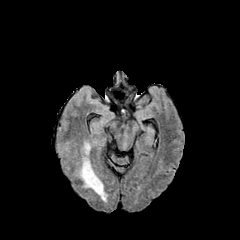
FLAIR MR.
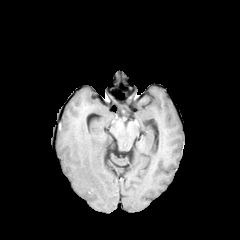
Same slice, T1-weighted magnetic resonance.
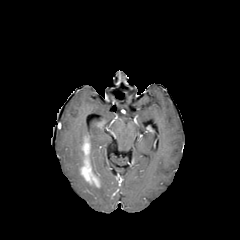
Post-contrast T1-weighted magnetic resonance.
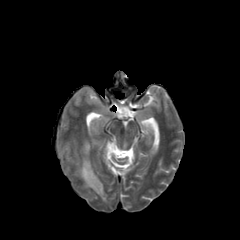
T2-weighted magnetic resonance of the same slice.
Findings:
• enhancing tumor: region(81, 136, 99, 187)
• edema: region(77, 151, 108, 202)